Brain
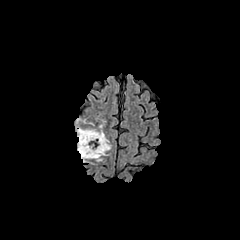
FLAIR MR image.
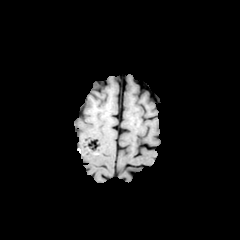
T1-weighted MRI.
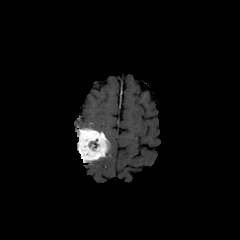
Same slice, post-contrast T1-weighted MR.
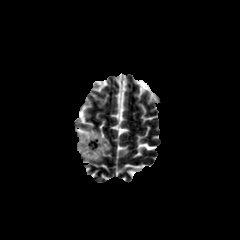
Same slice, T2-weighted MR.
enhancing tumor: box(77, 126, 109, 162) | edema: box(89, 139, 111, 164); box(84, 119, 103, 131)